CT image. 512x512 px.

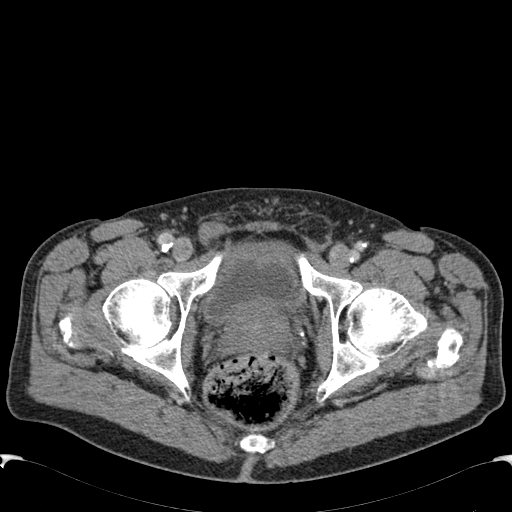

2 urinary bladder regions are located at l=196, t=239, r=306, b=331; l=204, t=347, r=221, b=351.